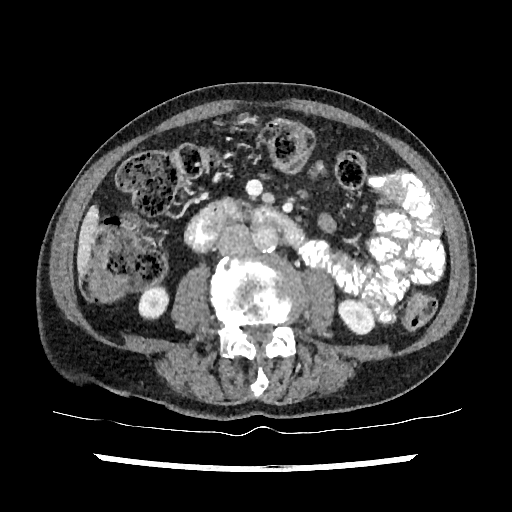

Image size 512x512. CT scan slice. <segmentation>
  <kidney>region(140, 289, 166, 315); region(339, 301, 371, 334)</kidney>
  <liver>region(78, 207, 98, 271)</liver>
</segmentation>